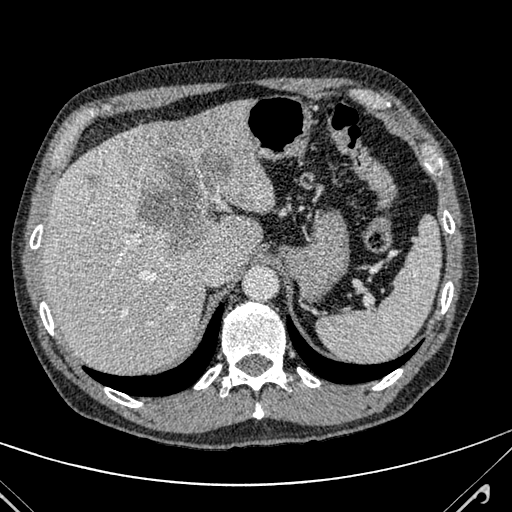 Computed tomography. Hepatic lesion at 88 178 98 185, 137 144 230 259.
Liver at 43 99 274 372.